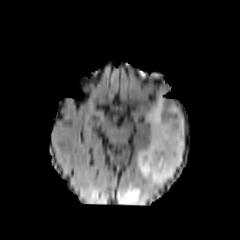
FLAIR MRI.
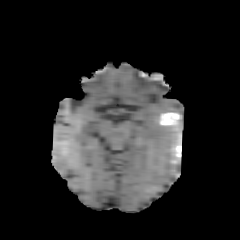
T1-weighted magnetic resonance of the same slice.
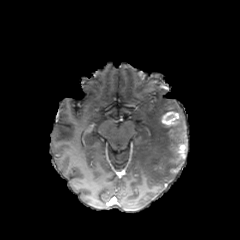
Same slice, post-contrast T1-weighted magnetic resonance.
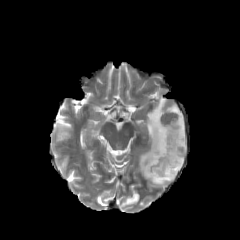
Same slice, T2-weighted MR image.
Head
Annotated regions:
* non-enhancing tumor core: [x1=167, y1=116, x2=184, y2=163]
* enhancing tumor: [x1=174, y1=144, x2=186, y2=161], [x1=162, y1=111, x2=179, y2=125]
* edema: [x1=135, y1=91, x2=186, y2=186], [x1=124, y1=193, x2=139, y2=204]